CT image | Abdomen 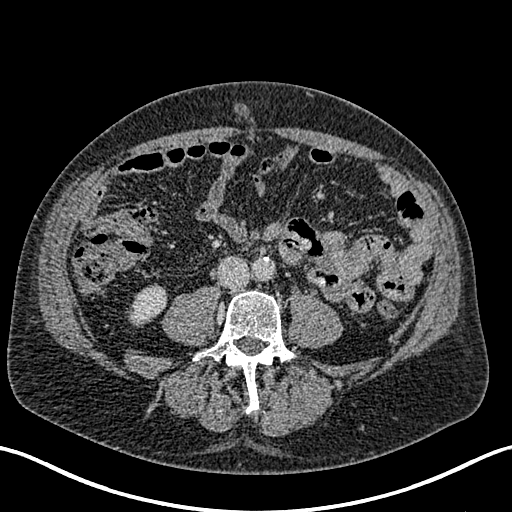

Segmented structures:
- kidney: region(126, 285, 166, 325)